FLAIR magnetic resonance.
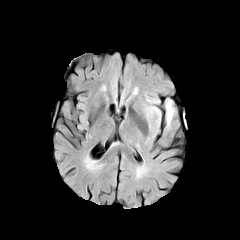
T1-weighted MR.
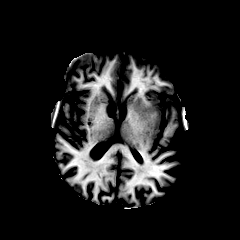
Post-contrast T1-weighted MR image.
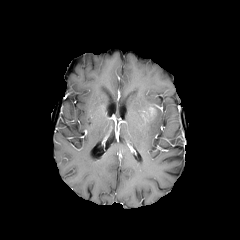
T2-weighted MR image.
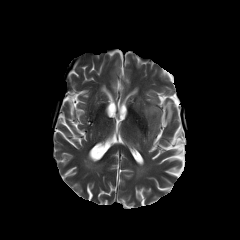
Edema: 166 100 173 124.